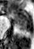

Hippocampus | MRI | 34x49
Annotated regions:
• posterior hippocampus: x1=18 y1=24 x2=28 y2=31
• anterior hippocampus: x1=10 y1=10 x2=30 y2=23